Head, Slice 117 of 155, Field of view 240 mm wide, 1.00 mm slice spacing, 240x240 px
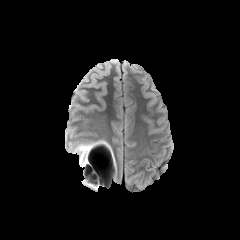
FLAIR MR.
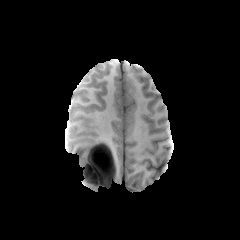
T1-weighted MRI of the same slice.
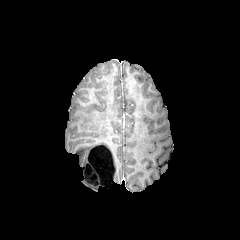
Same slice, post-contrast T1-weighted magnetic resonance.
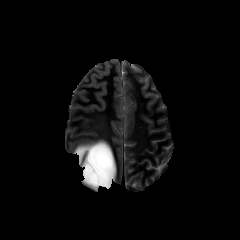
T2-weighted MRI of the same slice.
Edema: [83, 179, 99, 189], [79, 152, 87, 167], [74, 140, 103, 152].
Non-enhancing tumor core: [76, 147, 109, 185].